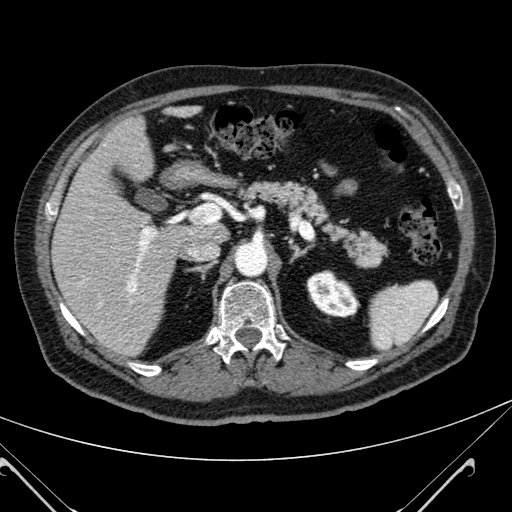
Image size 512x512 | Liver | CT image
liver:
  - 50:117:223:354
  - 175:106:198:115
kidney:
  - 308:272:356:315